MRI slice. Slice index 25. 36x48.
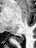 Posterior hippocampus — 13,35,23,42.